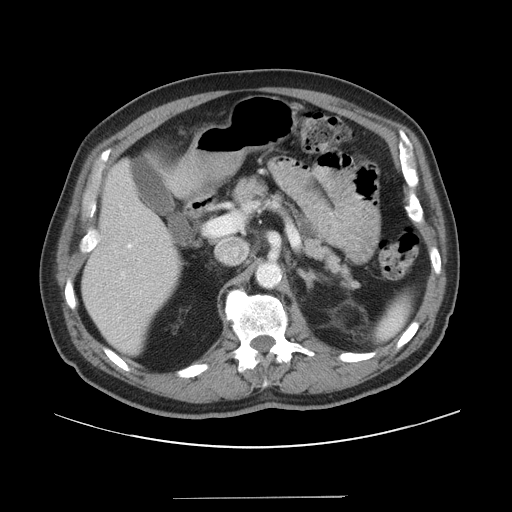

512x512 px, Abdomen, CT scan slice
Pancreas: bounding box box=[234, 175, 357, 288].